512x512, CT, Slice index 468
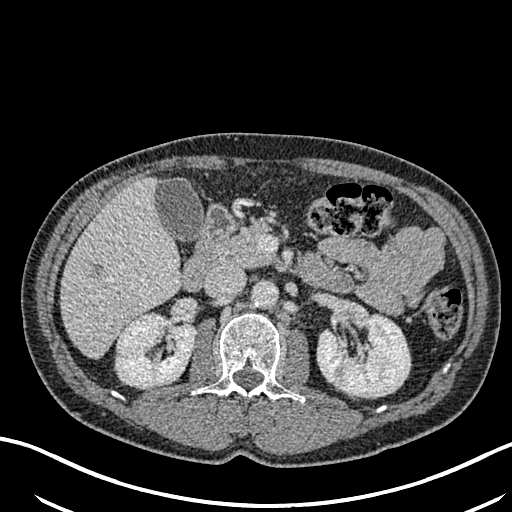
Kidney: bounding box box=[116, 314, 195, 387]; box=[317, 308, 409, 396].
Focal liver lesion: bounding box box=[89, 259, 105, 280].
Liver: bounding box box=[62, 178, 180, 357].